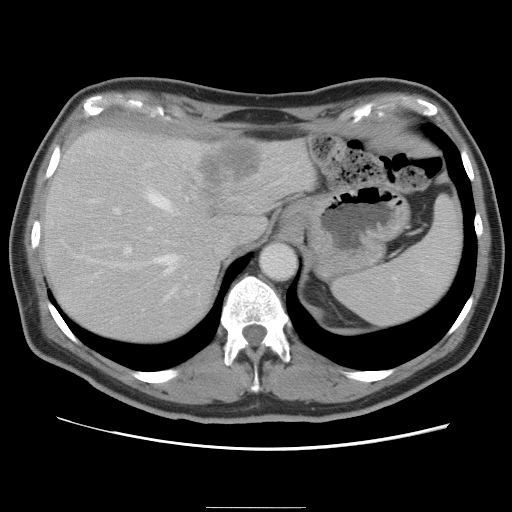 Computed tomography. Abdomen.

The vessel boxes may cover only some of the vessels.
Liver tumor = (x1=202, y1=143, x2=258, y2=185).
Hepatic vessel = (x1=120, y1=151, x2=121, y2=153), (x1=185, y1=291, x2=188, y2=293), (x1=153, y1=254, x2=178, y2=273), (x1=145, y1=188, x2=172, y2=210), (x1=78, y1=254, x2=93, y2=261), (x1=165, y1=288, x2=174, y2=298), (x1=94, y1=244, x2=109, y2=246), (x1=184, y1=275, x2=186, y2=277), (x1=89, y1=150, x2=90, y2=152), (x1=147, y1=226, x2=151, y2=229), (x1=124, y1=247, x2=130, y2=252), (x1=90, y1=199, x2=95, y2=201), (x1=114, y1=208, x2=119, y2=212).